Abdomen; CT slice; Field of view 422 mm wide, 1.50 mm slice spacing; Slice 52/164 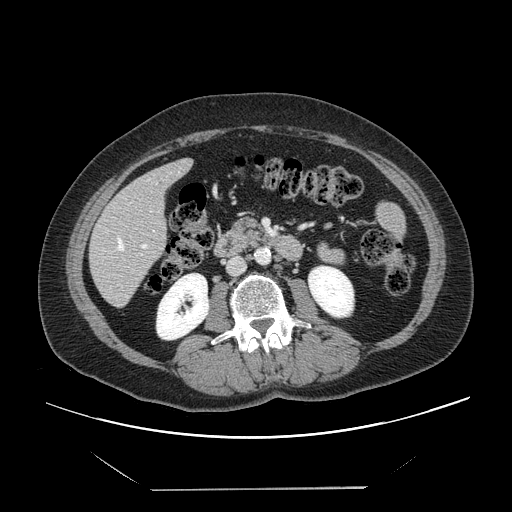

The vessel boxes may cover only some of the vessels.
3 hepatic vessel regions are located at [115, 236, 124, 251], [140, 243, 147, 249], [153, 230, 154, 231].